512x512 px. Abdomen. CT slice. Field of view 450x450 mm. Slice 136 of 158.

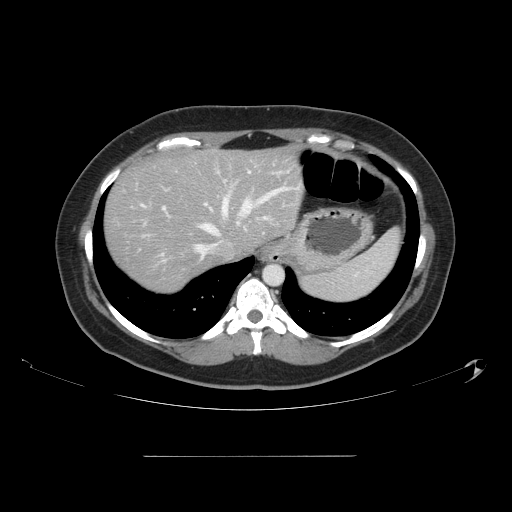
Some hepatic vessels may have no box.
11 hepatic vessel regions are bounded by 204:203:207:205, 241:199:254:214, 258:187:288:202, 162:207:165:209, 195:245:204:258, 248:171:250:173, 203:224:218:234, 141:205:144:206, 222:194:229:214, 237:222:239:224, 262:217:268:219.